CT
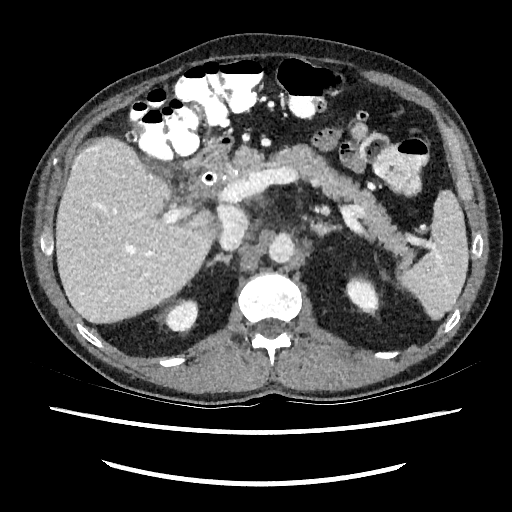 liver: [56, 138, 216, 322] | focal liver lesion: [205, 216, 218, 237] | kidney: [167, 303, 196, 330], [348, 282, 376, 309]